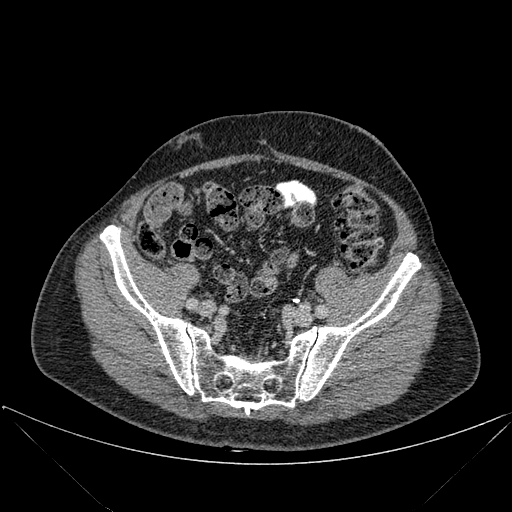
512x512. Computed tomography.

The bone appears at x1=100 y1=225 x2=420 y2=414.